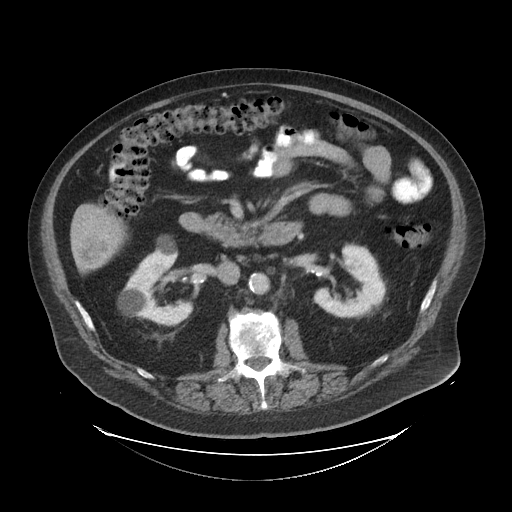
CT image
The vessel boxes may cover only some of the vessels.
The liver tumor is bounded by box=[79, 237, 106, 262].